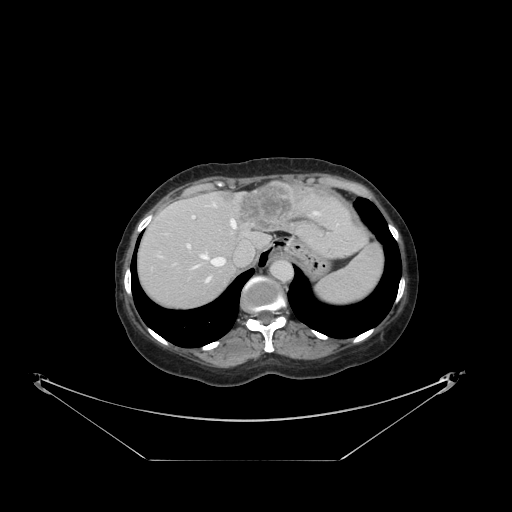 CT scan slice

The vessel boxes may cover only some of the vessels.
hepatic_vessel:
  - <bbox>234, 244, 253, 264</bbox>
  - <bbox>230, 218, 236, 228</bbox>
  - <bbox>200, 252, 226, 266</bbox>
  - <bbox>212, 201, 214, 205</bbox>
  - <bbox>192, 215, 194, 218</bbox>
  - <bbox>314, 212, 319, 214</bbox>
  - <bbox>186, 244, 190, 248</bbox>
  - <bbox>205, 276, 210, 282</bbox>
  - <bbox>191, 265, 198, 268</bbox>
liver_tumor:
  - <bbox>234, 183, 294, 230</bbox>